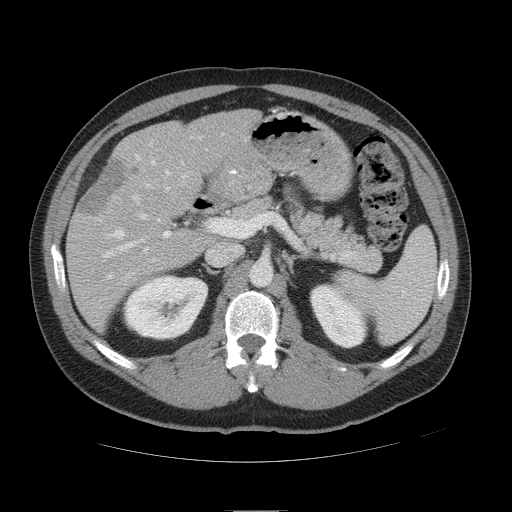
Liver. Image size 512x512. CT image. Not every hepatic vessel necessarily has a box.
* liver tumor: bbox(81, 160, 126, 216); bbox(128, 168, 138, 175)
* hepatic vessel: bbox(133, 196, 138, 202); bbox(191, 136, 192, 137); bbox(136, 155, 140, 159); bbox(146, 184, 150, 186); bbox(158, 219, 159, 220); bbox(109, 230, 123, 238); bbox(166, 187, 169, 190); bbox(108, 275, 111, 278); bbox(140, 214, 145, 218); bbox(118, 239, 143, 251); bbox(152, 160, 155, 164); bbox(144, 248, 147, 250)